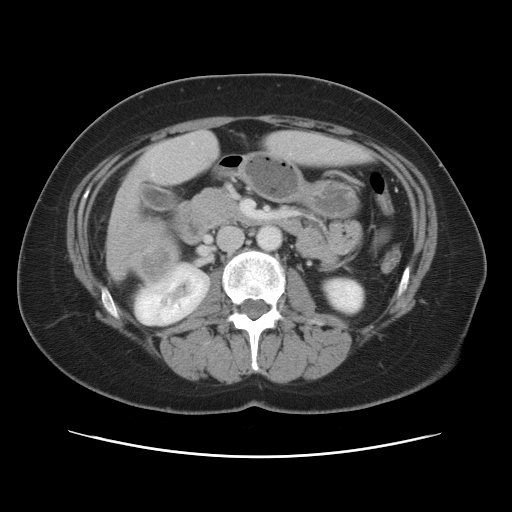

512x512. CT slice.
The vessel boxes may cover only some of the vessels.
<segmentation>
  <liver_tumor>bbox=[137, 243, 173, 278]</liver_tumor>
</segmentation>